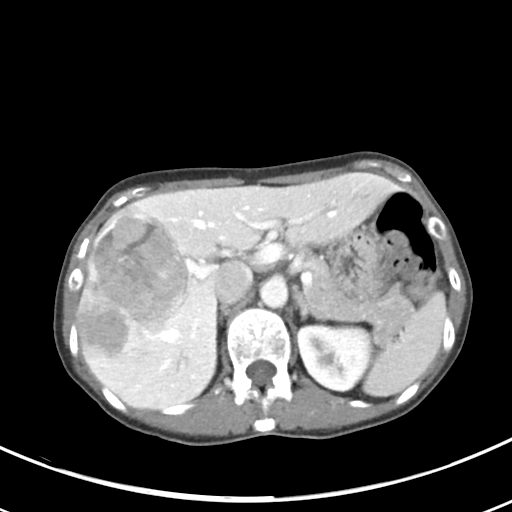
Abdomen. CT scan slice.

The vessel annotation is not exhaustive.
Liver tumor — (77, 204, 191, 362).
Hepatic vessel — (291, 213, 313, 222), (196, 267, 208, 276), (251, 223, 265, 227), (162, 331, 176, 339), (238, 215, 241, 217).